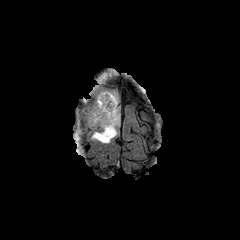
FLAIR MRI.
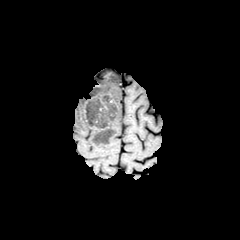
T1-weighted MR.
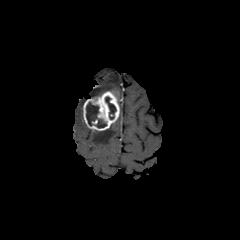
Post-contrast T1-weighted MRI.
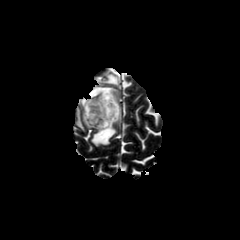
T2-weighted magnetic resonance.
enhancing_tumor:
  - [83, 90, 120, 130]
edema:
  - [91, 117, 120, 145]
  - [104, 74, 115, 82]
  - [89, 87, 111, 96]
non-enhancing_tumor_core:
  - [86, 103, 98, 125]
  - [105, 97, 115, 114]
  - [97, 119, 106, 128]